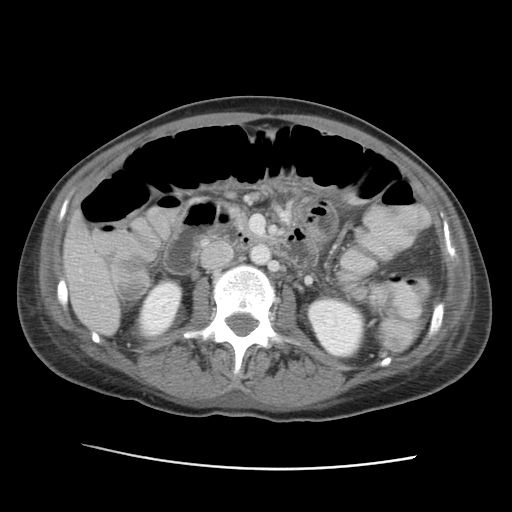 512x512 | CT slice

2 kidney regions are located at 141 283 180 334, 308 299 362 356. The liver is at 64 210 114 327.